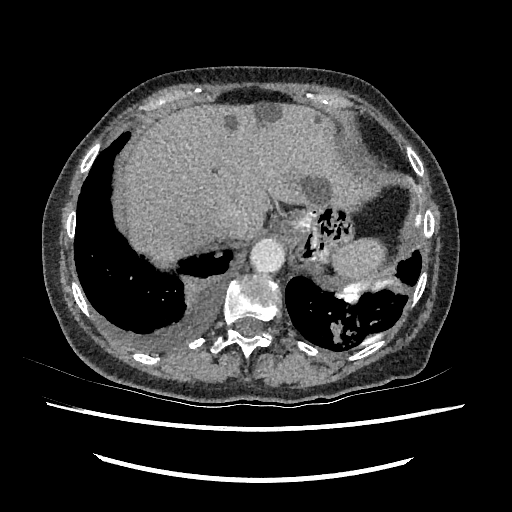

CT

Liver: bounding box [123, 104, 358, 261].
Liver lesion: bounding box [254, 104, 280, 123], [282, 174, 332, 202], [225, 115, 236, 129].